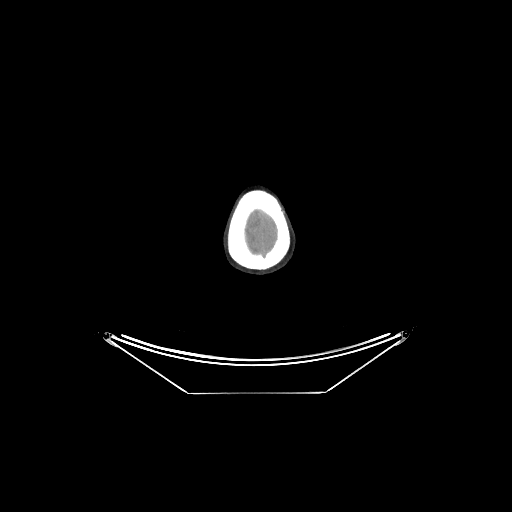

Brain | CT image
brain: region(244, 209, 277, 258)